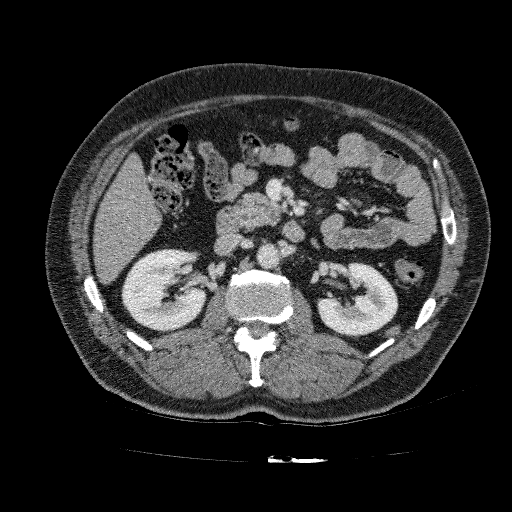

Abdomen, 512x512 px, CT slice

The liver is at rect(94, 154, 161, 282). 2 kidney regions are located at rect(318, 263, 397, 334); rect(122, 250, 205, 330).